FLAIR MR image.
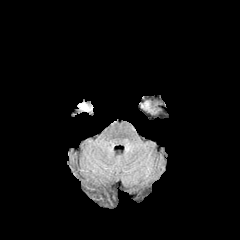
T1-weighted magnetic resonance.
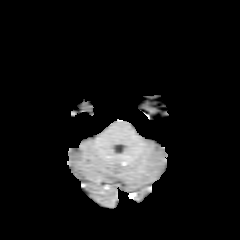
Post-contrast T1-weighted MR image.
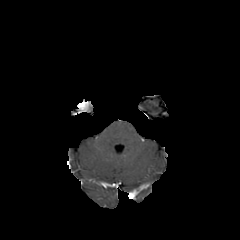
T2-weighted MR.
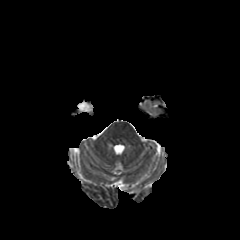
The enhancing tumor is located at (78, 102, 92, 111).